Slice index 115
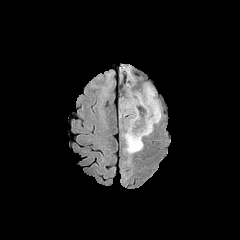
FLAIR magnetic resonance.
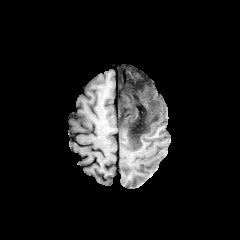
Same slice, T1-weighted MRI.
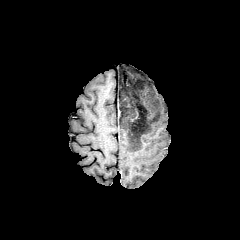
Same slice, post-contrast T1-weighted MR.
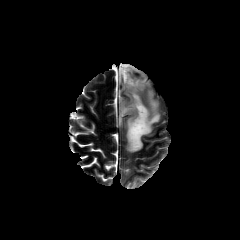
T2-weighted MRI.
2 edema regions appear at l=120, t=66, r=162, b=163; l=119, t=113, r=129, b=140. The non-enhancing tumor core appears at l=119, t=79, r=157, b=143.